CT slice. Liver. 512x512.

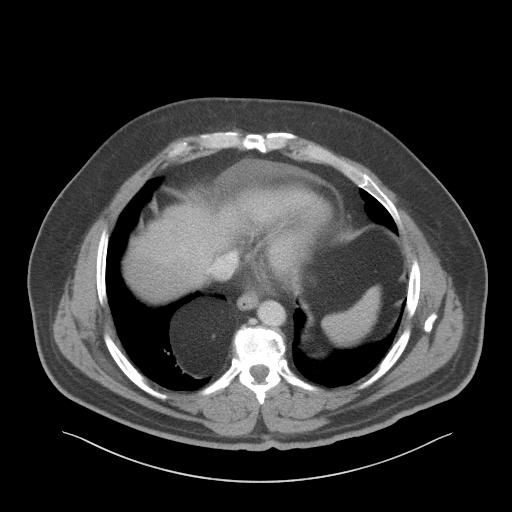
liver: l=127, t=201, r=221, b=303; l=275, t=197, r=289, b=240